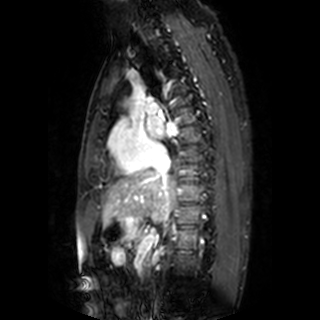

Image size 320x320. MRI slice. Annotated regions:
• left atrium: left=146, top=116, right=176, bottom=139